CT slice; Abdomen; Slice 40 of 50; Field of view 482x482 mm 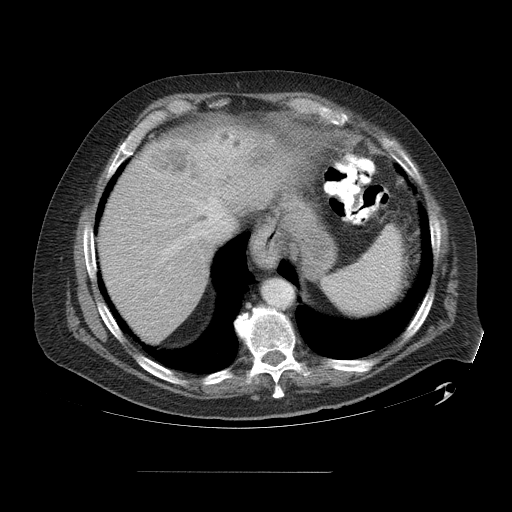
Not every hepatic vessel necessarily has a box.
• liver tumor: x1=151 y1=142 x2=198 y2=180, x1=219 y1=131 x2=242 y2=147
• hepatic vessel: x1=196 y1=154 x2=197 y2=155, x1=185 y1=215 x2=190 y2=219, x1=154 y1=198 x2=230 y2=266, x1=146 y1=280 x2=155 y2=286, x1=191 y1=199 x2=194 y2=200